Image size 512x512; Slice index 344; CT scan slice
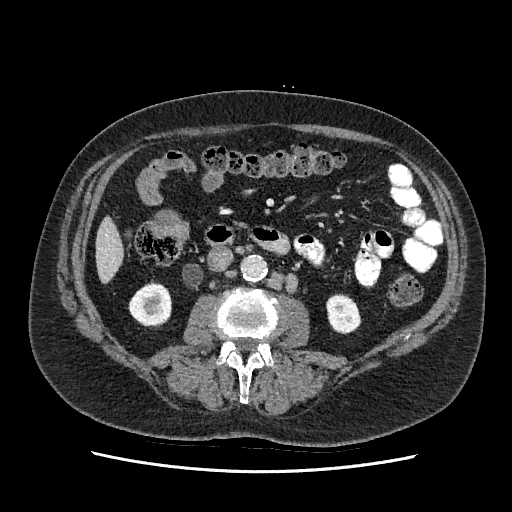

<segmentation>
  <liver>left=95, top=218, right=122, bottom=283</liver>
  <kidney>left=327, top=296, right=359, bottom=332; left=130, top=284, right=170, bottom=324</kidney>
</segmentation>